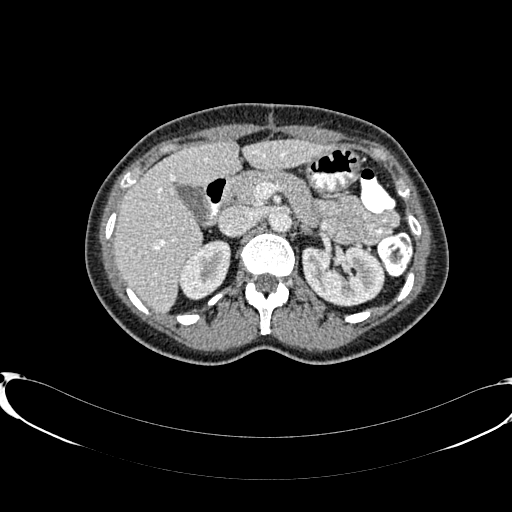

CT

<segmentation>
  <liver>bbox=[242, 140, 333, 169]; bbox=[112, 143, 240, 312]</liver>
  <kidney>bbox=[181, 243, 228, 297]; bbox=[303, 248, 383, 304]</kidney>
</segmentation>